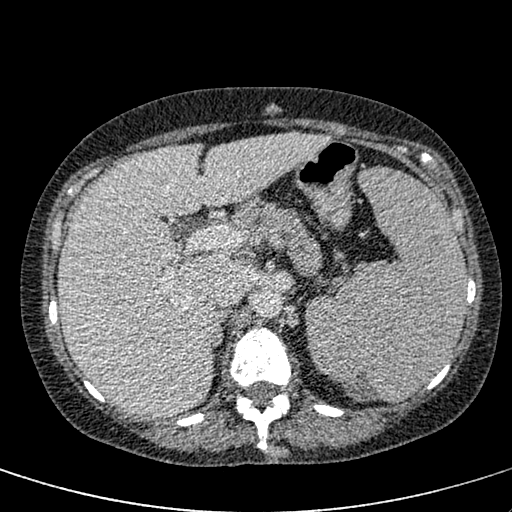

Computed tomography

Liver at l=59, t=135, r=329, b=416.